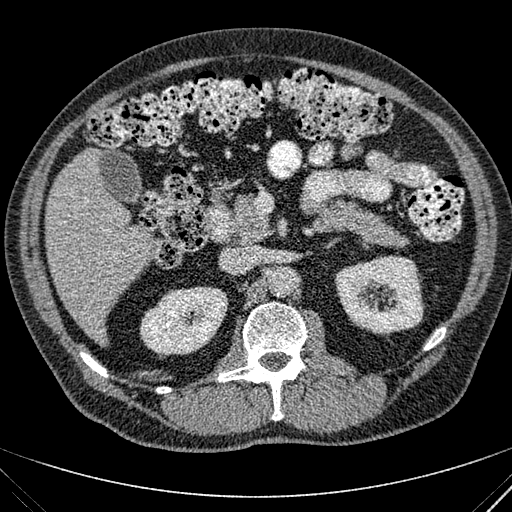

512x512 px, Computed tomography
2 kidney regions appear at l=140, t=287, r=227, b=354; l=335, t=256, r=422, b=332. The liver is located at l=44, t=149, r=153, b=340.